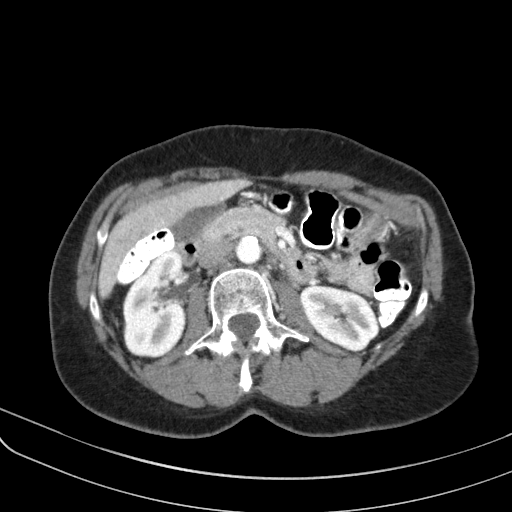 512x512, CT slice
Pancreas: region(195, 206, 283, 272).